Liver. Computed tomography. 512x512 px.

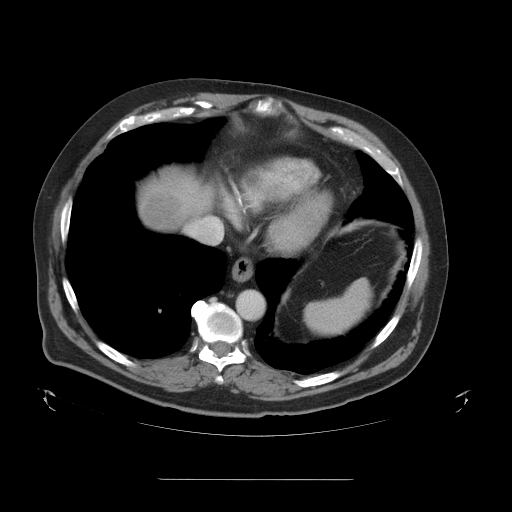

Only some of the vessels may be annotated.
Findings:
• liver tumor: box=[145, 191, 180, 226]